CT scan slice; Slice 423 of 537 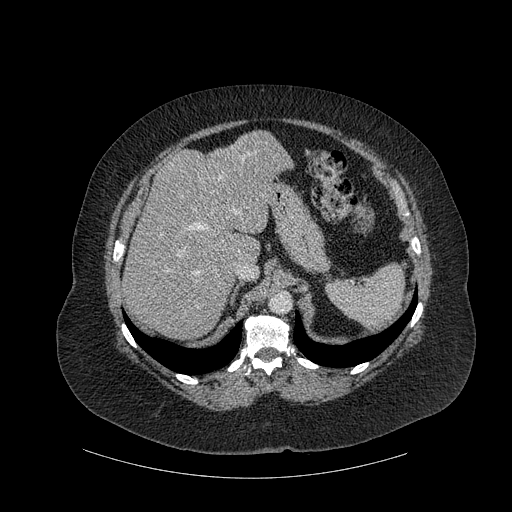 The liver lies within [122,130,290,339]. 8 bone regions appear at [411,303,422,326], [351,363,368,373], [122,324,136,347], [411,237,420,253], [297,358,317,368], [176,374,197,384], [113,241,123,260], [228,316,293,374]. 2 lung regions are bounded by [293,294,416,367], [124,314,241,374].